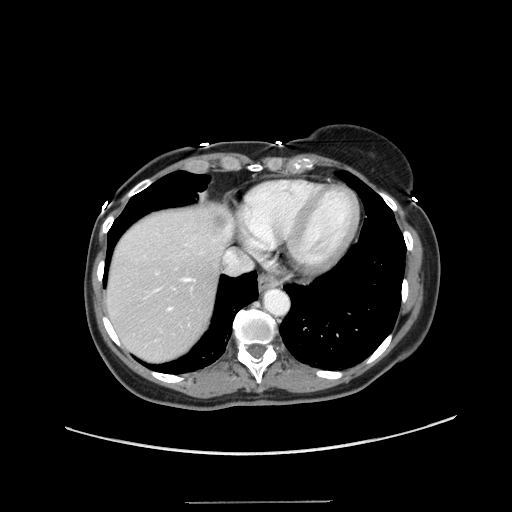
512x512. CT slice. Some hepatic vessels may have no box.
hepatic_vessel:
  - bbox=[224, 251, 250, 271]
  - bbox=[168, 307, 171, 309]
  - bbox=[156, 289, 158, 290]
  - bbox=[212, 247, 221, 249]
  - bbox=[183, 278, 193, 280]
liver_tumor:
  - bbox=[209, 207, 230, 233]